Image width 240 mm | Image size 240x240
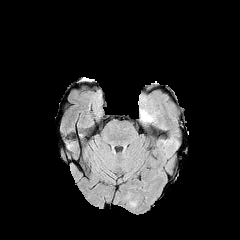
FLAIR MR image.
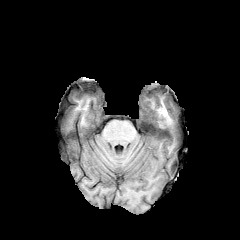
Same slice, T1-weighted MR.
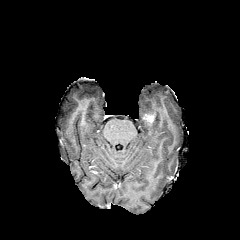
Same slice, post-contrast T1-weighted MR image.
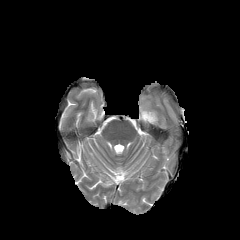
T2-weighted MR of the same slice.
The edema is bounded by 139,108,156,123.